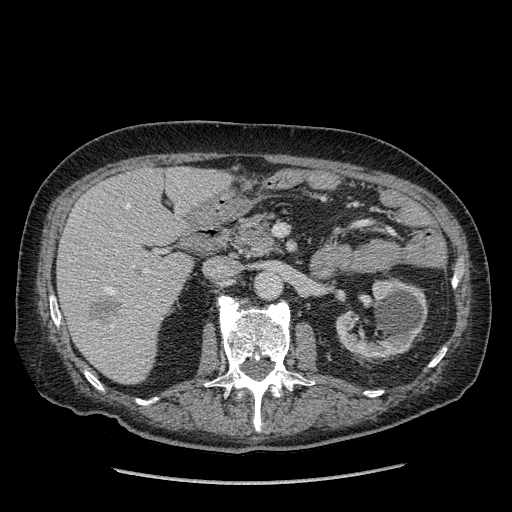 CT image

Findings:
* kidney: bbox(336, 279, 426, 359); bbox(361, 295, 372, 306)
* hepatic lesion: bbox(89, 297, 121, 324)
* liver: bbox(57, 166, 230, 384)